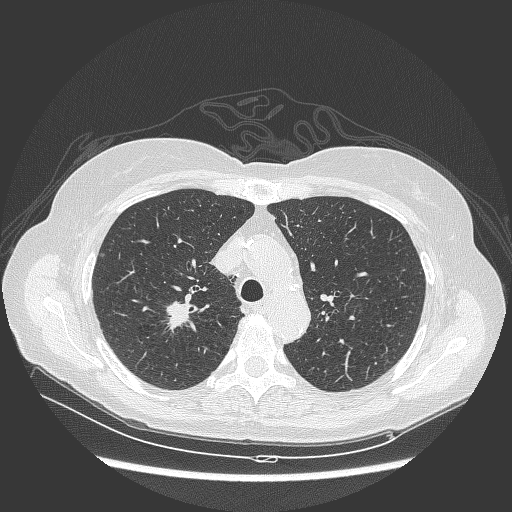

Lung, CT slice
<segmentation>
  <lung_tumor>rect(164, 300, 192, 333)</lung_tumor>
</segmentation>